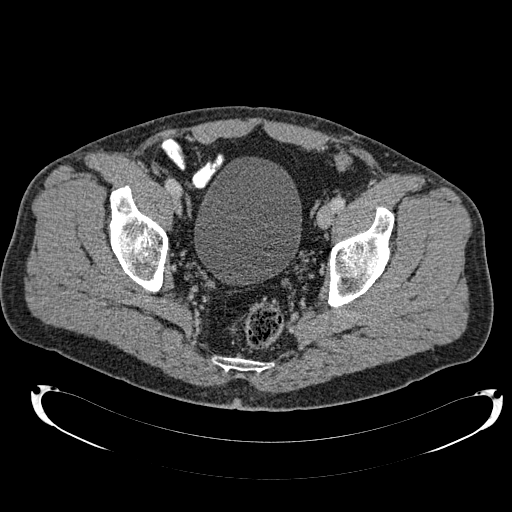

Pelvis; CT image

Urinary bladder — bbox(194, 157, 301, 284).